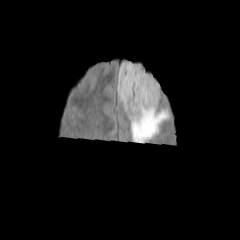
FLAIR MR.
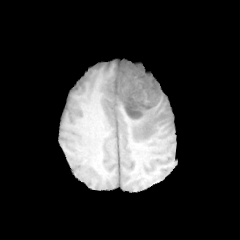
T1-weighted MR image.
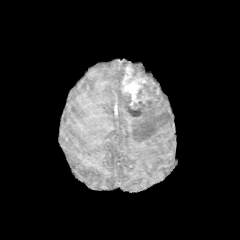
Post-contrast T1-weighted MR image.
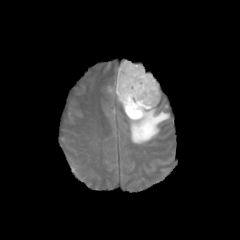
T2-weighted MRI of the same slice.
Brain. 240x240 px.
Non-enhancing tumor core: bounding box rect(125, 70, 159, 116).
Edema: bounding box rect(107, 60, 169, 143).
Enhancing tumor: bounding box rect(120, 63, 154, 108).